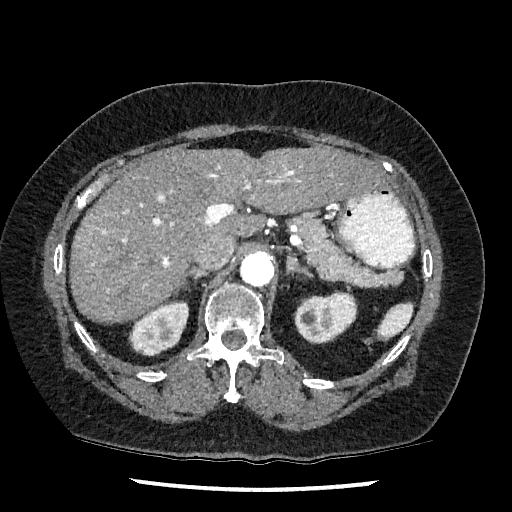

512x512, CT image

{
  "kidney": [
    "131, 303, 187, 355",
    "296, 293, 355, 342"
  ],
  "liver": [
    "70, 148, 385, 322"
  ]
}